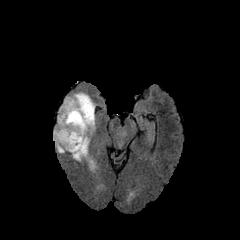
FLAIR MRI.
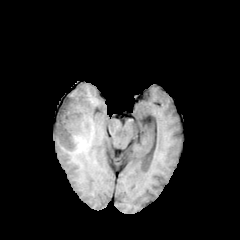
T1-weighted MR of the same slice.
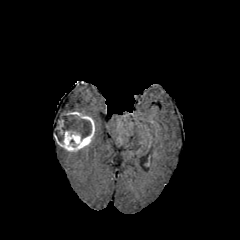
Post-contrast T1-weighted MRI.
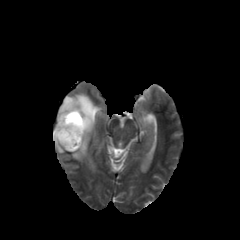
T2-weighted MRI.
Head. Image size 240x240.
edema:
  - x1=67, y1=143, x2=96, y2=172
  - x1=53, y1=136, x2=66, y2=154
  - x1=57, y1=91, x2=98, y2=132
enhancing_tumor:
  - x1=55, y1=118, x2=63, y2=134
  - x1=53, y1=112, x2=94, y2=151
non-enhancing_tumor_core:
  - x1=53, y1=103, x2=91, y2=142